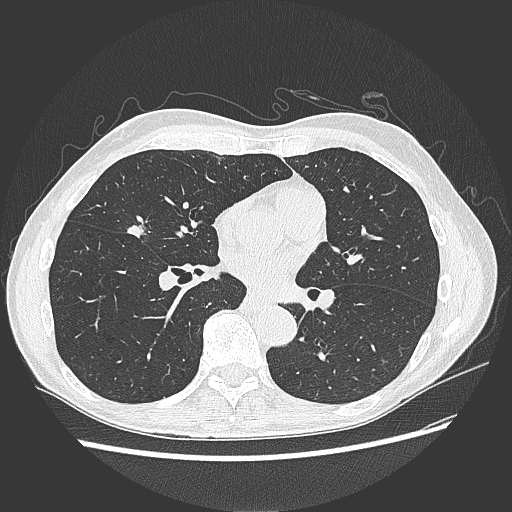 Chest, Computed tomography, 512x512 px

Lung tumor: <box>127,224,145,237</box>.